CT image | Abdomen | 512x512 | Field of view 425x425 mm

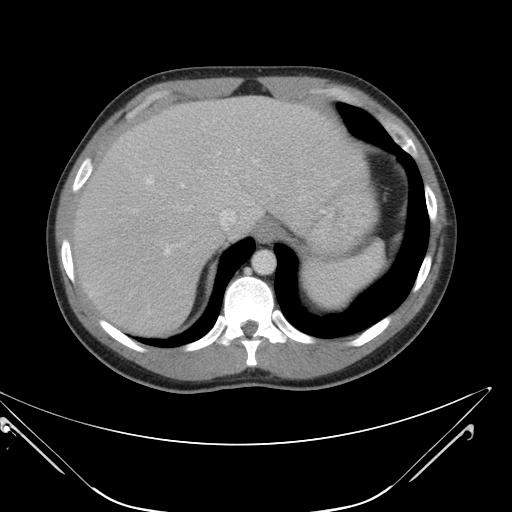

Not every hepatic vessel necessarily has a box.
hepatic vessel: [x1=237, y1=149, x2=239, y2=151], [x1=254, y1=160, x2=257, y2=161], [x1=181, y1=184, x2=183, y2=186], [x1=165, y1=248, x2=169, y2=253], [x1=146, y1=178, x2=153, y2=183], [x1=219, y1=209, x2=235, y2=229]